Image size 240x240, Field of view 240x240 mm, Brain, Slice 69/155
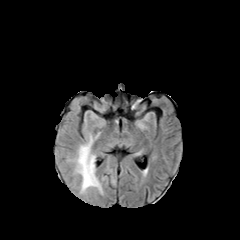
FLAIR MRI.
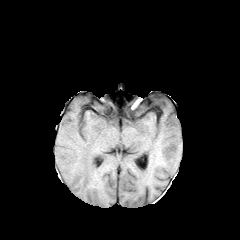
Same slice, T1-weighted magnetic resonance.
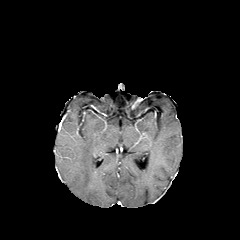
Same slice, post-contrast T1-weighted MR image.
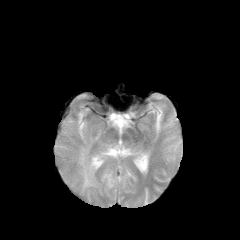
T2-weighted magnetic resonance.
Edema at (left=76, top=136, right=101, bottom=193).